Head. 240x240 px.
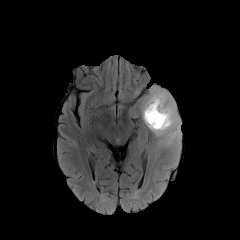
FLAIR MRI.
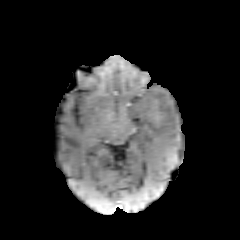
T1-weighted MRI.
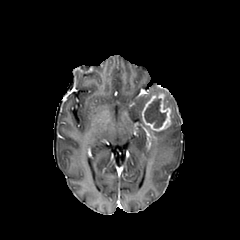
Post-contrast T1-weighted magnetic resonance of the same slice.
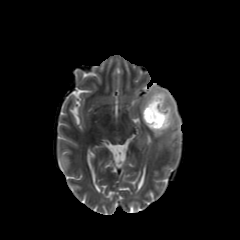
T2-weighted MRI.
Segmented structures:
- enhancing tumor: box(142, 92, 171, 131)
- non-enhancing tumor core: box(145, 99, 165, 127)
- edema: box(139, 84, 181, 157)